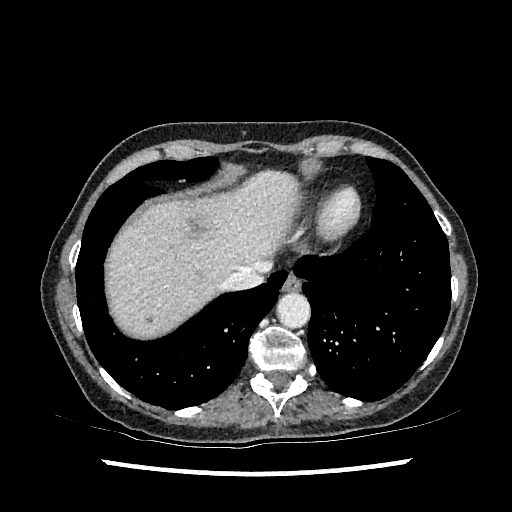

CT scan slice. <segmentation>
  <liver_lesion>[195, 270, 203, 277], [186, 214, 209, 240], [144, 314, 151, 322]</liver_lesion>
  <liver>[106, 171, 299, 334]</liver>
</segmentation>